CT, Abdomen

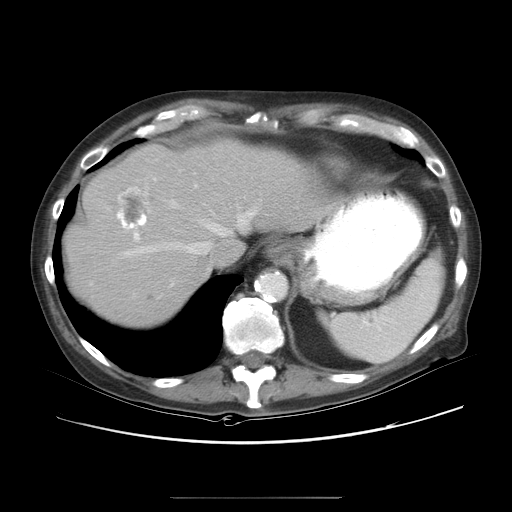
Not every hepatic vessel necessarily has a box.
Liver tumor = 125 197 140 221.
Hepatic vessel = 200 219 229 235, 238 212 254 224, 144 191 147 195, 164 243 210 253, 236 204 239 209, 124 246 163 254.